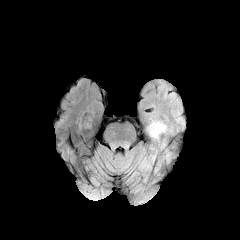
FLAIR MRI.
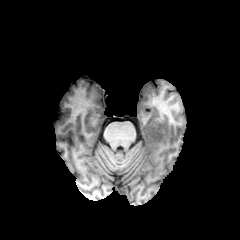
T1-weighted MR.
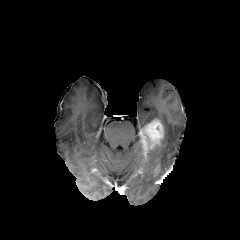
Post-contrast T1-weighted MR of the same slice.
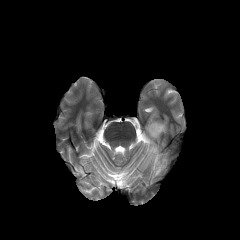
T2-weighted MR image of the same slice.
Head | Image size 240x240
<segmentation>
  <enhancing_tumor>box(142, 119, 163, 154); box(153, 165, 159, 176)</enhancing_tumor>
</segmentation>